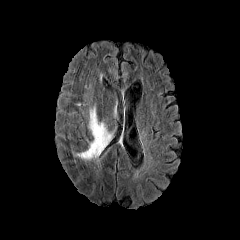
FLAIR magnetic resonance.
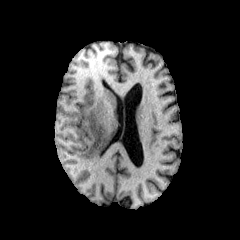
Same slice, T1-weighted MR image.
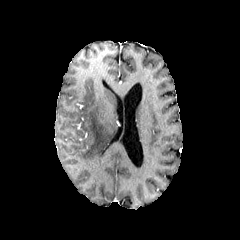
Post-contrast T1-weighted MR image of the same slice.
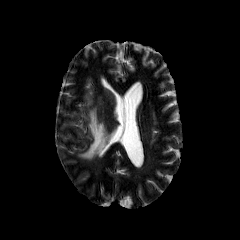
Same slice, T2-weighted MR.
The edema lies within rect(77, 104, 115, 160).